Slice index 80
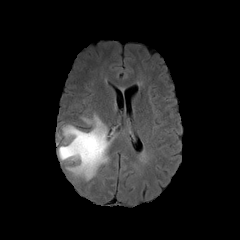
FLAIR magnetic resonance.
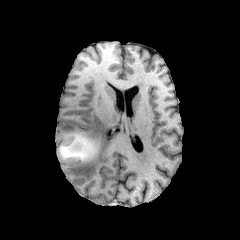
T1-weighted MR of the same slice.
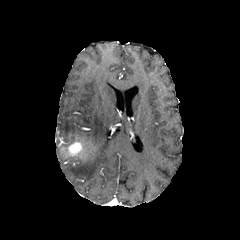
Post-contrast T1-weighted magnetic resonance.
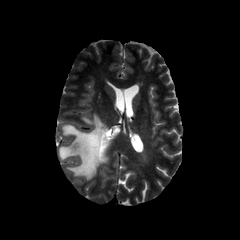
T2-weighted MR image.
Non-enhancing tumor core — box(59, 137, 95, 156).
Edema — box(59, 115, 117, 179).
Enhancing tumor — box(69, 143, 81, 153).